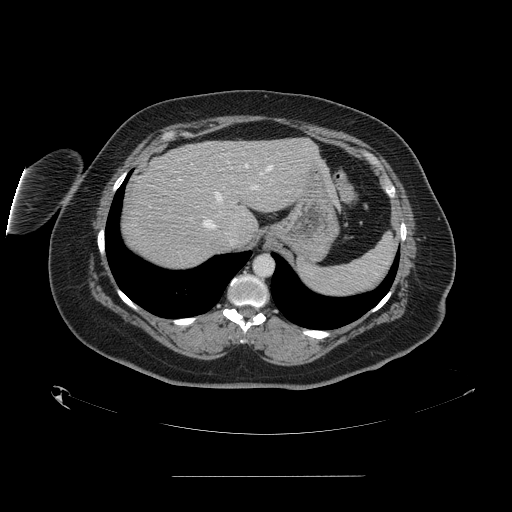
CT image
Annotated regions:
- spleen: <bbox>297, 232, 396, 296</bbox>